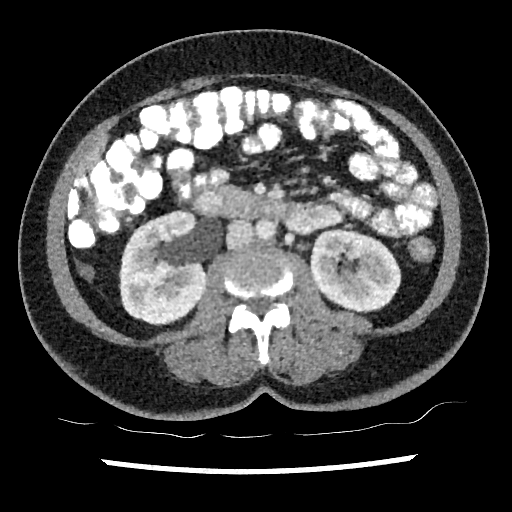
Computed tomography

kidney: rect(311, 231, 399, 310); rect(121, 212, 205, 323) | liver: rect(81, 136, 105, 175)